FLAIR MRI.
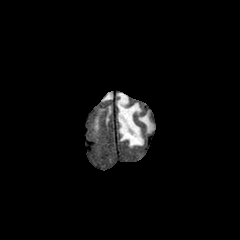
T1-weighted magnetic resonance.
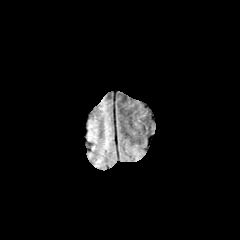
Post-contrast T1-weighted MR.
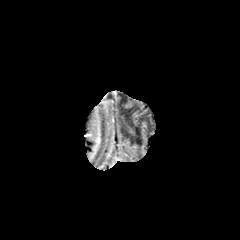
T2-weighted MR.
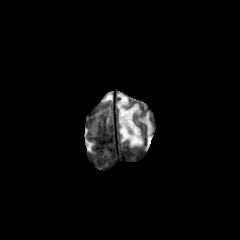
Brain
The edema is located at 116:92:154:147.